512x512 | Computed tomography 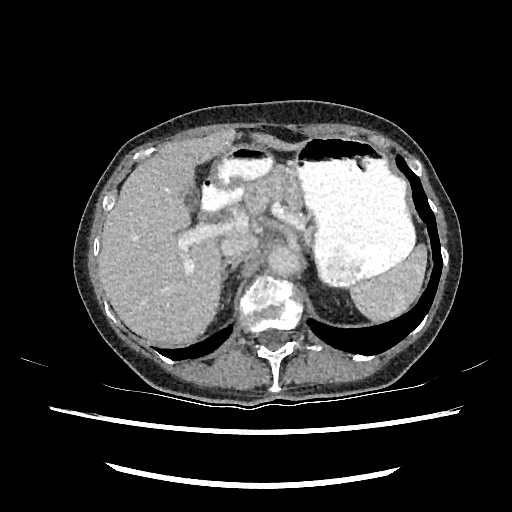 Liver at x1=256, y1=134, x2=298, y2=149; x1=99, y1=129, x2=234, y2=344.